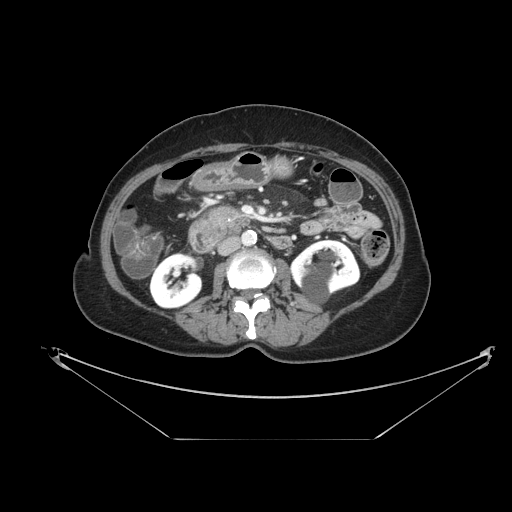

CT
pancreas:
  - [x1=205, y1=206, x2=242, y2=240]